CT slice. 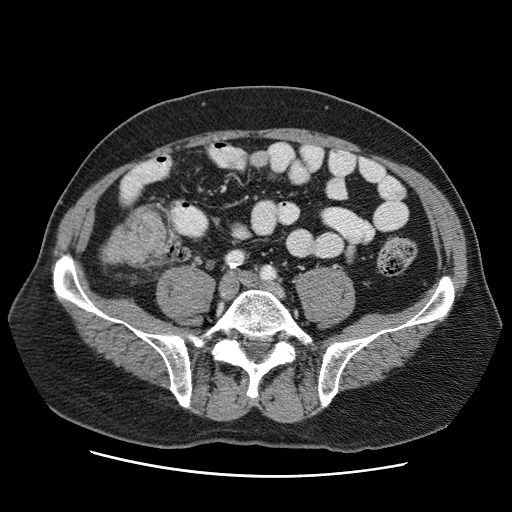 Colon tumor at rect(101, 207, 168, 262).